FLAIR MR.
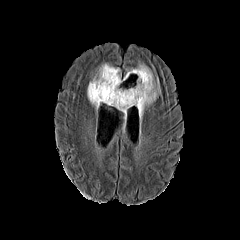
T1-weighted MRI.
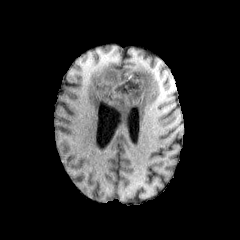
Post-contrast T1-weighted MR image.
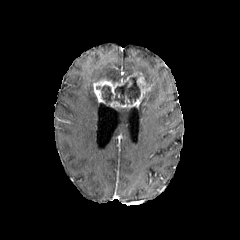
T2-weighted MR image.
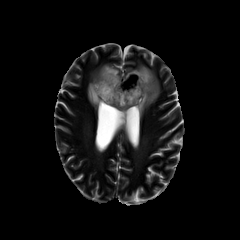
Edema at [123,64,160,117], [87,63,121,120], [117,107,127,119].
Non-enhancing tumor core at [101,74,141,106].
Enhancing tumor at [127,71,152,107], [93,79,121,104], [108,101,126,107].